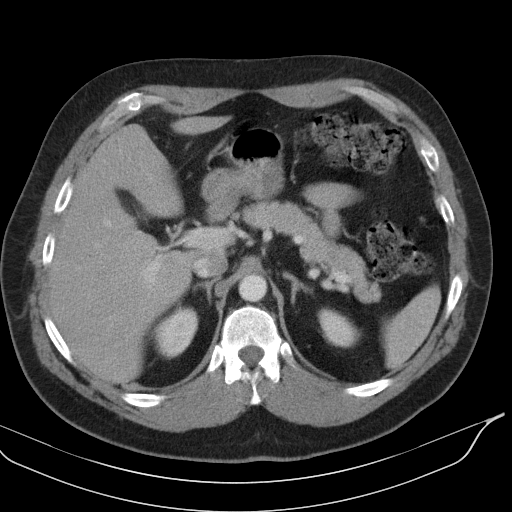
Image size 512x512 | CT image
spleen:
  - (383,283,439,366)